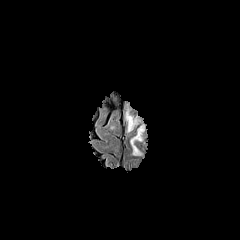
FLAIR MR image.
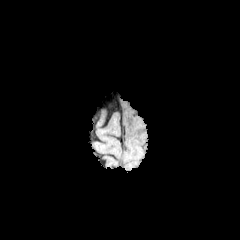
T1-weighted magnetic resonance.
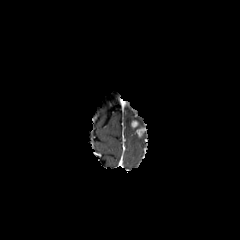
Post-contrast T1-weighted MR image.
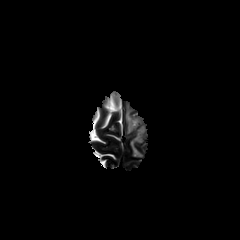
Same slice, T2-weighted magnetic resonance.
Head
edema: 130, 134, 142, 157; 124, 106, 132, 133 | enhancing tumor: 136, 127, 144, 138